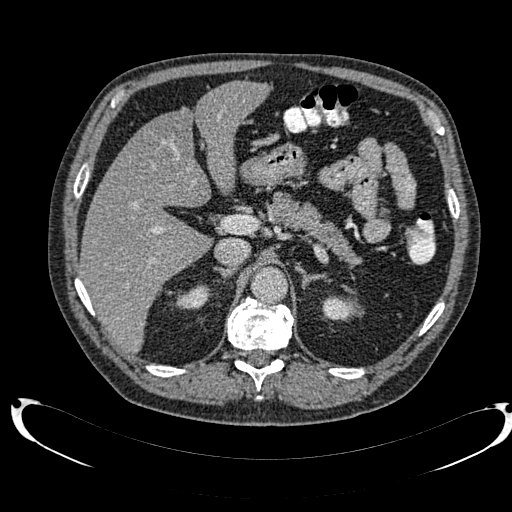
CT image

- kidney: box=[176, 285, 209, 309]; box=[321, 296, 359, 319]
- hepatic lesion: box=[141, 112, 187, 164]
- liver: box=[80, 81, 269, 351]